Abdomen | CT image 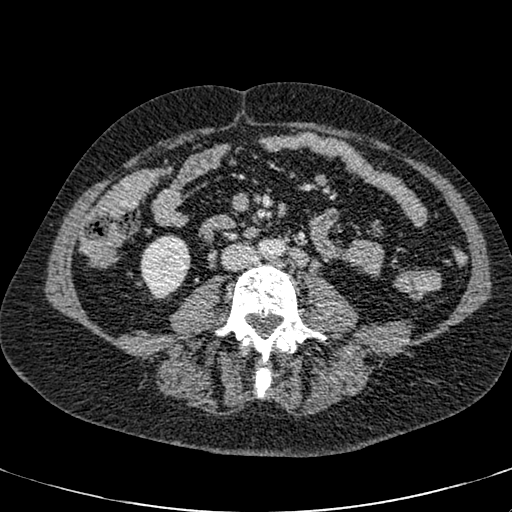
Kidney — [141, 236, 189, 297].